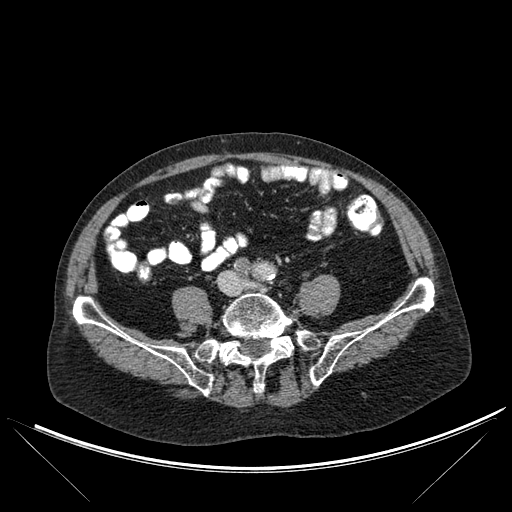

CT image
Bone: (x1=195, y1=293, x2=293, y2=391), (x1=296, y1=330, x2=315, y2=349), (x1=310, y1=277, x2=434, y2=385), (x1=73, y1=296, x2=213, y2=395).